Slice 221/333. CT. Abdomen.
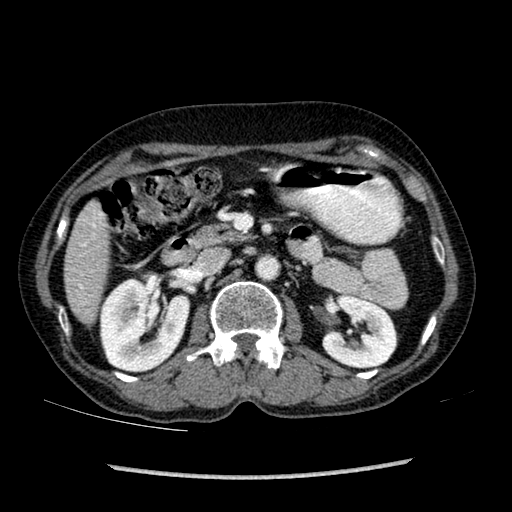
Kidney: bounding box (101, 275, 188, 370), (321, 297, 395, 366).
Liver: bounding box (64, 210, 107, 319).